Field of view 437 mm wide, 0.80 mm slice spacing, CT scan slice
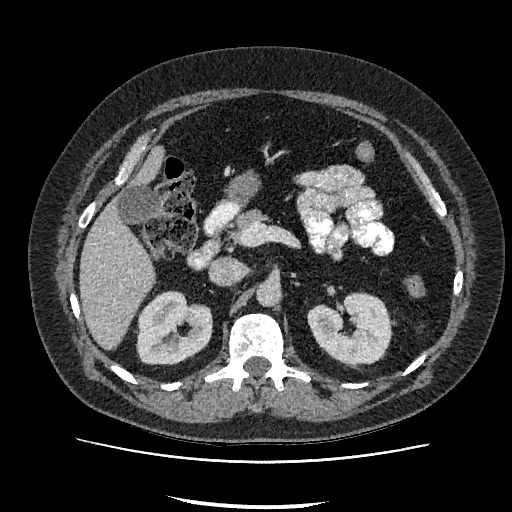
kidney:
  - region(138, 292, 211, 363)
  - region(308, 295, 390, 363)
liver:
  - region(79, 199, 155, 348)
  - region(131, 147, 163, 185)